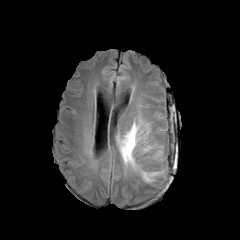
FLAIR magnetic resonance.
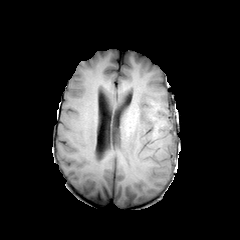
T1-weighted MR.
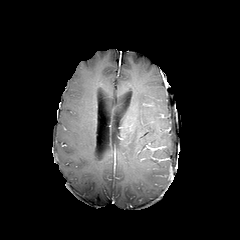
Post-contrast T1-weighted MR image.
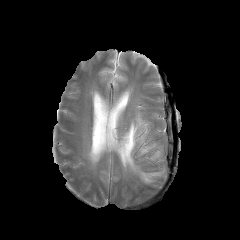
Same slice, T2-weighted MR.
The edema is located at box(117, 114, 165, 183).